CT scan slice; Slice 83/168

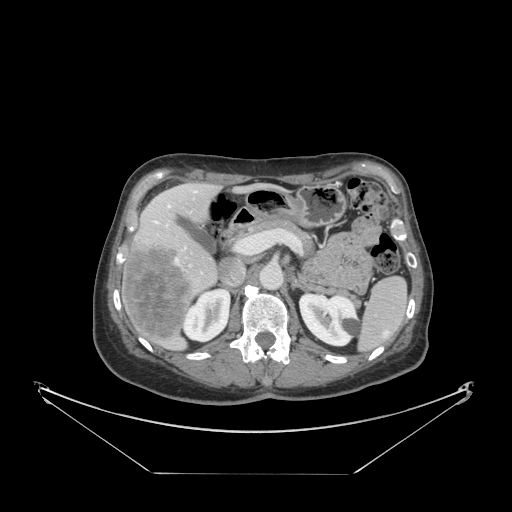

* spleen: (x1=360, y1=278, x2=407, y2=350)